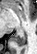
MRI, Medial temporal lobe
posterior_hippocampus:
  - 12:34:25:45